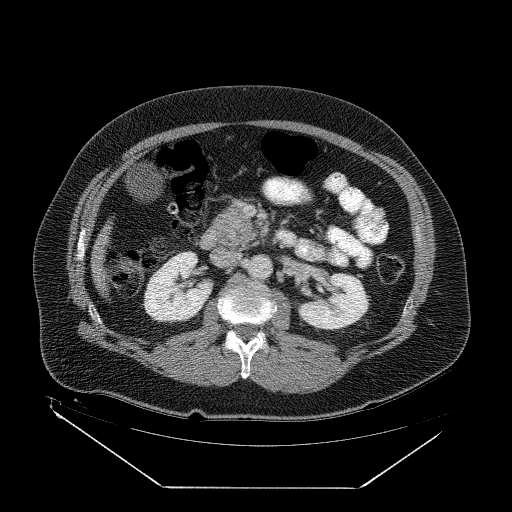 512x512 px; CT image
The pancreatic tumor is located at left=216, top=216, right=241, bottom=239. The pancreas lies within left=209, top=204, right=257, bottom=248.